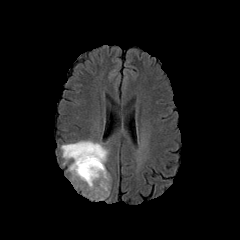
FLAIR MR image.
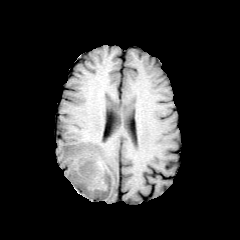
Same slice, T1-weighted MR.
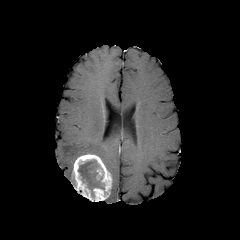
Post-contrast T1-weighted MRI.
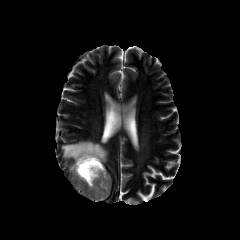
Same slice, T2-weighted magnetic resonance.
Image size 240x240
edema: bbox=[61, 140, 108, 174] | enhancing tumor: bbox=[71, 154, 111, 201] | non-enhancing tumor core: bbox=[78, 159, 103, 189]